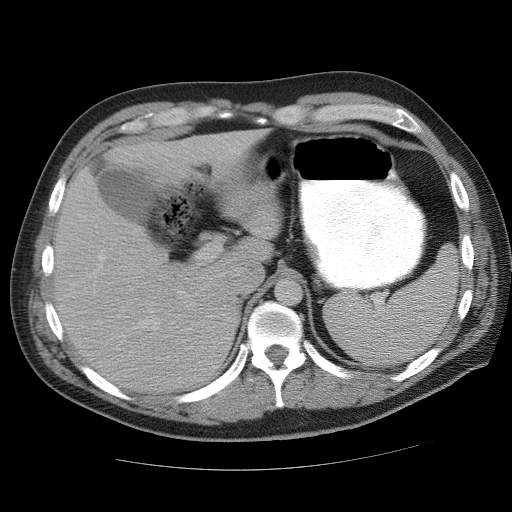
CT scan slice
Segmented structures:
- spleen: bbox(325, 246, 459, 367)